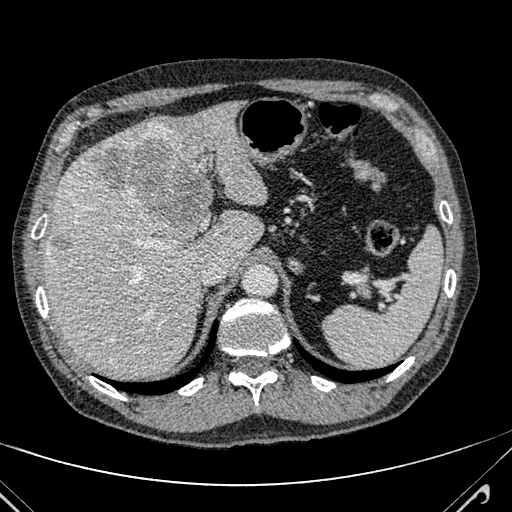 CT | Liver
{"hepatic_lesion": ["(52,238,69,249)", "(94,138,218,231)"], "liver": ["(46,102,266,376)"]}